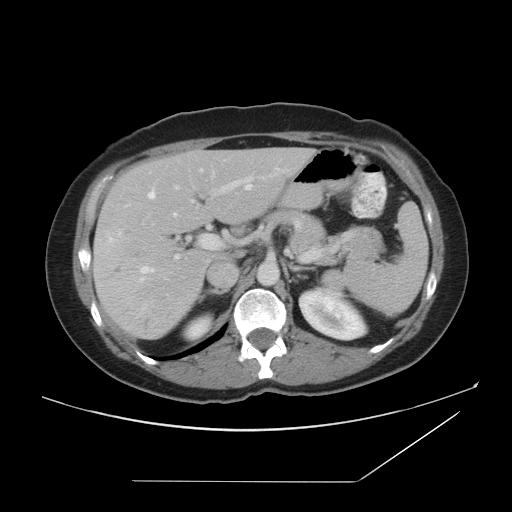 Liver; CT slice
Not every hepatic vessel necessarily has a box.
hepatic vessel: [200,169,202,171], [276,168,278,169], [174,186,178,188], [173,213,176,215], [191,199,194,202], [221,175,252,191], [109,237,112,241], [147,188,155,198], [141,266,153,273], [151,300,153,303], [142,306,146,310], [118,231,120,234], [212,176,213,177], [174,255,178,258], [139,277,143,281]